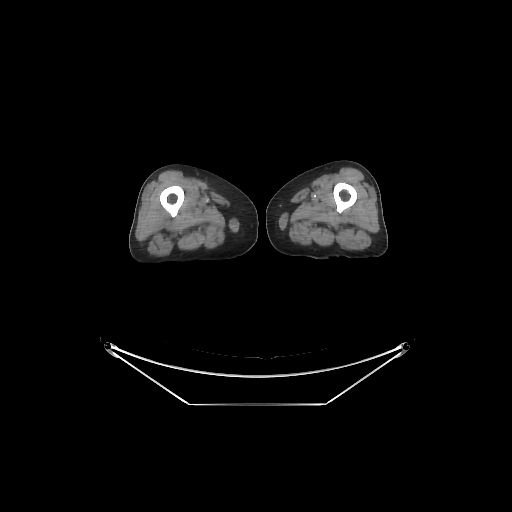

CT
bone: box=[160, 185, 184, 216]; box=[333, 182, 356, 212]